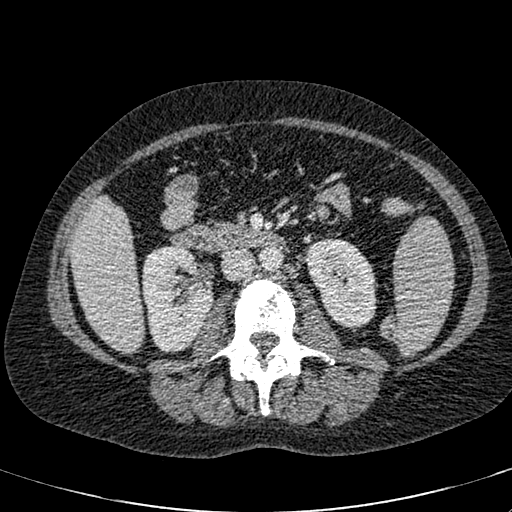

CT.
Annotated regions:
* kidney: (left=143, top=243, right=212, bottom=351), (left=306, top=239, right=375, bottom=327)
* liver: (left=71, top=196, right=143, bottom=353)